CT scan slice | 512x512 | Slice 363 of 560

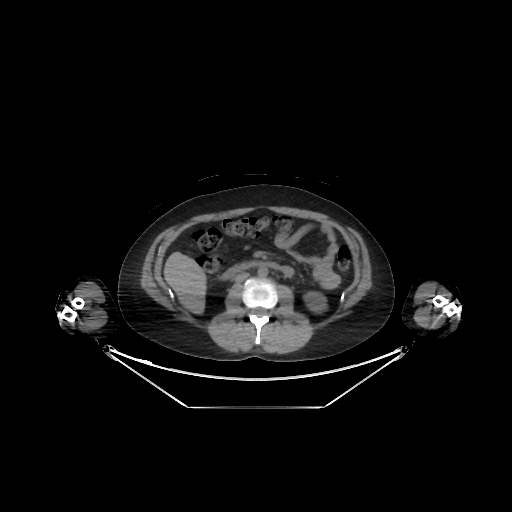

Kidney = 303 291 327 313.
Liver = 164 252 206 313.